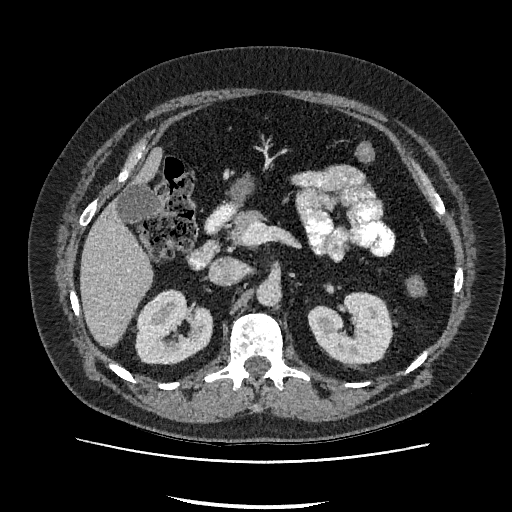
Liver. Computed tomography. 512x512 px.

Liver: bounding box (x1=80, y1=201, x2=153, y2=346), (x1=134, y1=149, x2=161, y2=183).
Kidney: bounding box (x1=308, y1=294, x2=391, y2=362), (x1=136, y1=291, x2=211, y2=363).